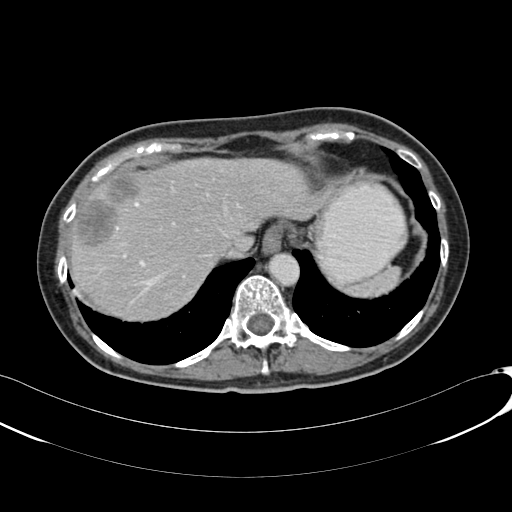

Computed tomography. 512x512. Abdomen.

Liver: bounding box [70,158,315,318].
Focal liver lesion: bounding box [103,175,139,203], [73,198,117,246].